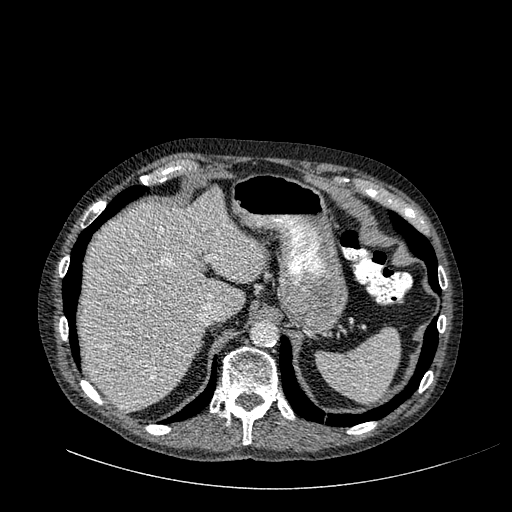

CT image
The liver is at <bbox>79, 189, 263, 409</bbox>.